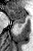

Medial temporal lobe. MR image. Anterior hippocampus — {"x1": 9, "y1": 9, "x2": 26, "y2": 23}.
Posterior hippocampus — {"x1": 17, "y1": 24, "x2": 20, "y2": 28}.